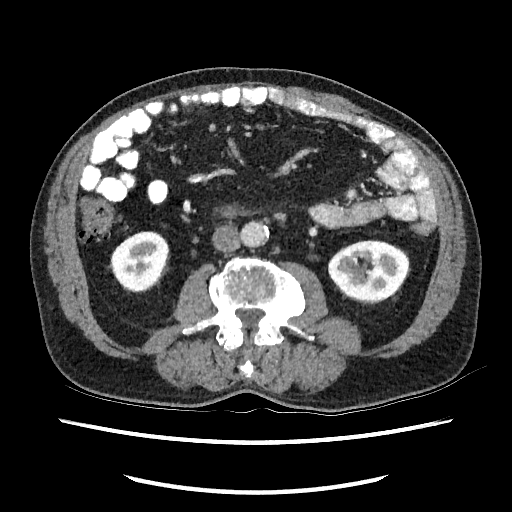

Abdomen, Computed tomography
Kidney = l=110, t=232, r=168, b=291; l=328, t=241, r=409, b=303.